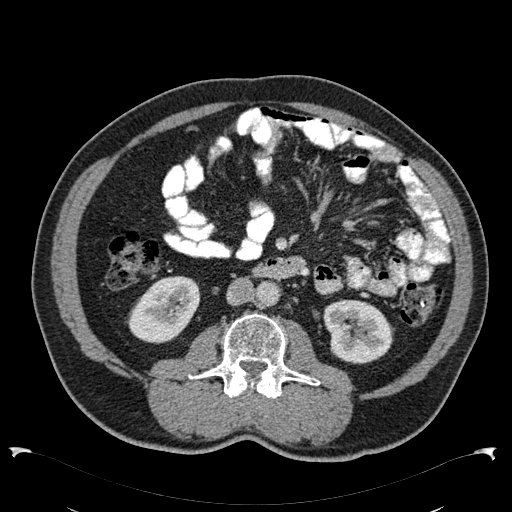
512x512, CT image, Abdomen
2 kidney regions appear at region(324, 300, 392, 363); region(128, 276, 199, 343).